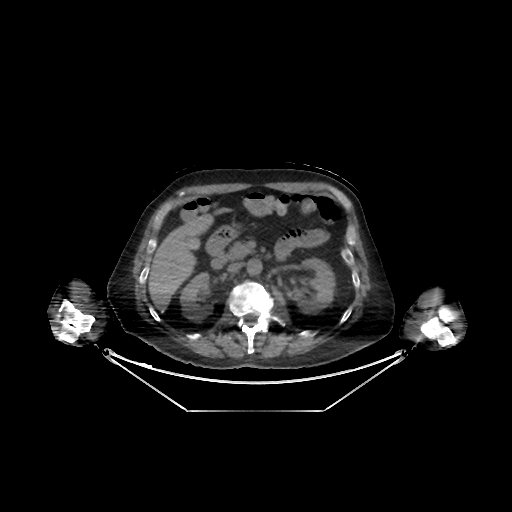

Image size 512x512; CT; Liver

Kidney: bounding box [x1=178, y1=270, x2=214, y2=320], [x1=293, y1=256, x2=335, y2=314].
Liver: bounding box [x1=148, y1=210, x2=214, y2=307].